Image size 512x512, CT slice, Image width 458 mm, Abdomen 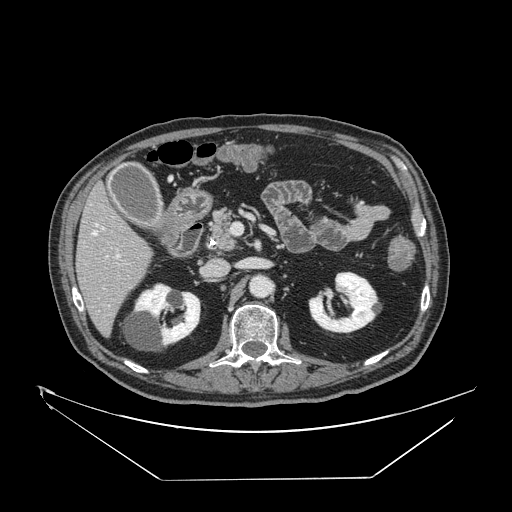

{"pancreas": ["(x1=202, y1=206, x2=239, y2=253)"]}